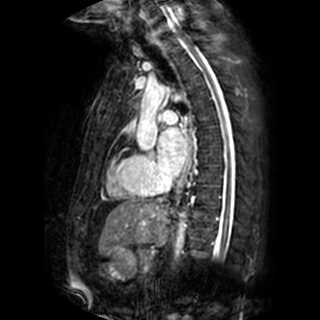

MR.
Segmented structures:
- left atrium: [x1=158, y1=127, x2=186, y2=175]